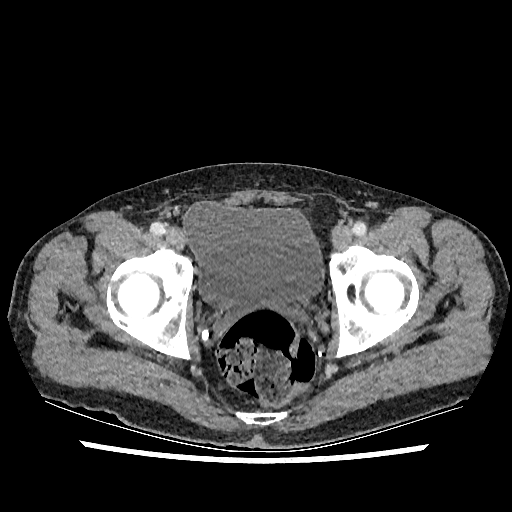

Pelvis. Computed tomography. 512x512.

urinary bladder: region(184, 201, 325, 330)